CT; Abdomen

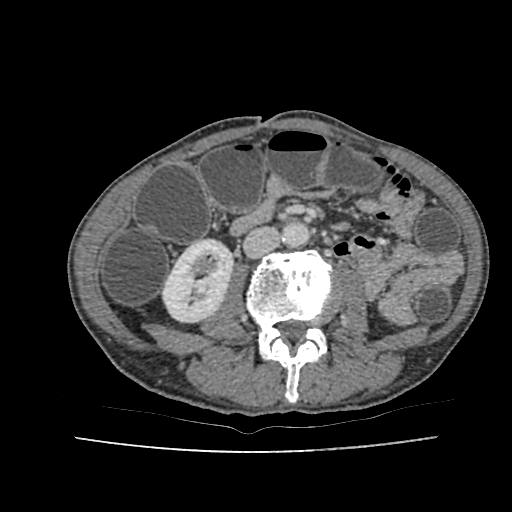
{
  "kidney": [
    "(163, 240, 232, 321)"
  ]
}